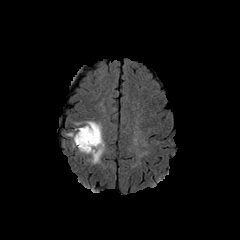
FLAIR magnetic resonance.
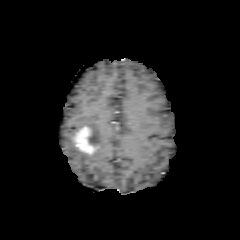
T1-weighted MR.
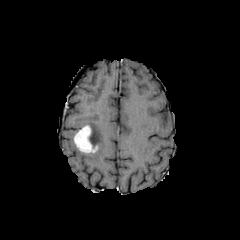
Post-contrast T1-weighted MR.
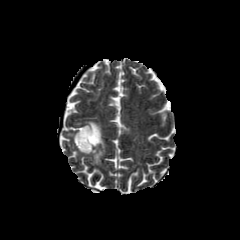
T2-weighted MR image.
Brain
{
  "edema": [
    "x1=84, y1=121, x2=104, y2=163"
  ],
  "enhancing_tumor": [
    "x1=74, y1=125, x2=98, y2=153"
  ],
  "non-enhancing_tumor_core": [
    "x1=89, y1=127, x2=94, y2=144"
  ]
}